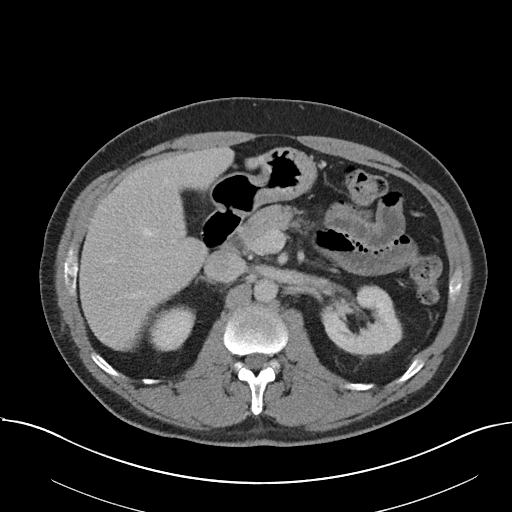

512x512; CT image; Abdomen
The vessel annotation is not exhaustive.
<segmentation>
  <hepatic_vessel>[x1=112, y1=257, x2=115, y2=261], [x1=151, y1=291, x2=154, y2=291], [x1=195, y1=170, x2=197, y2=171], [x1=139, y1=291, x2=143, y2=293], [x1=162, y1=290, x2=165, y2=292], [x1=179, y1=262, x2=181, y2=263], [x1=167, y1=282, x2=171, y2=287], [x1=197, y1=183, x2=200, y2=184], [x1=130, y1=294, x2=136, y2=297], [x1=143, y1=228, x2=151, y2=235]</hepatic_vessel>
</segmentation>